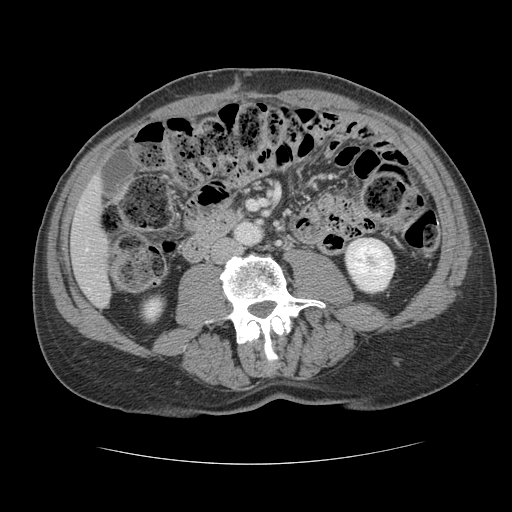 CT image, Abdomen

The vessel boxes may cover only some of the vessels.
* hepatic vessel: {"x1": 87, "y1": 288, "x2": 89, "y2": 289}, {"x1": 86, "y1": 247, "x2": 87, "y2": 249}